Brain. 240x240 px.
FLAIR magnetic resonance.
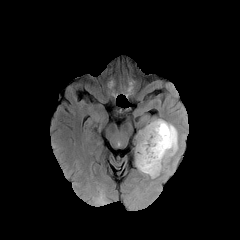
T1-weighted MR image.
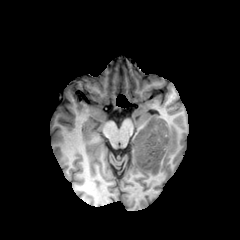
Post-contrast T1-weighted MR image.
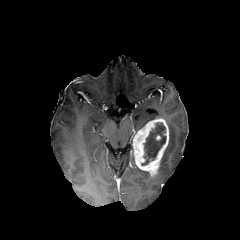
T2-weighted MRI.
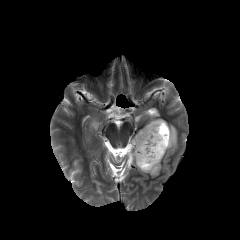
<segmentation>
  <edema>box=[151, 121, 178, 178]</edema>
  <enhancing_tumor>box=[133, 119, 168, 177]</enhancing_tumor>
  <non-enhancing_tumor_core>box=[142, 122, 166, 165]</non-enhancing_tumor_core>
</segmentation>